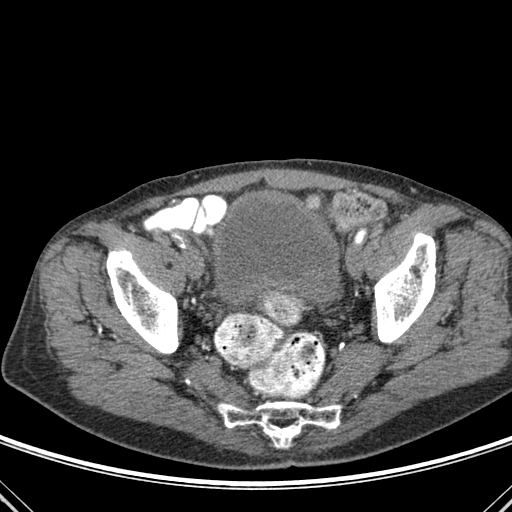

CT
Bone: rect(374, 233, 435, 342); rect(218, 401, 341, 447); rect(106, 249, 178, 353).
Urinary bladder: rect(206, 194, 345, 305).